CT scan slice.
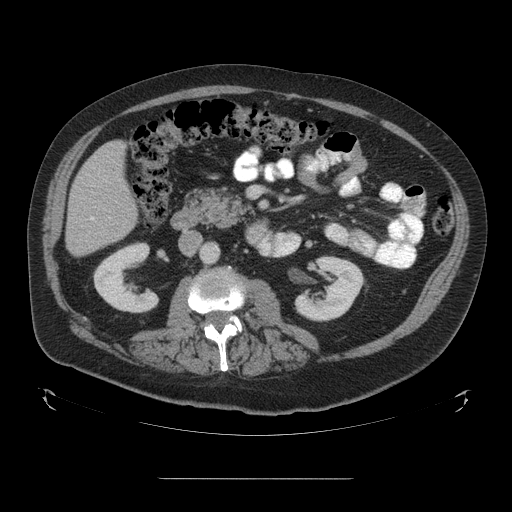 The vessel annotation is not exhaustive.
2 hepatic vessel regions are located at [109,217,111,218], [90,217,93,219].